CT image, Slice index 27, 512x512, Field of view 390x390 mm
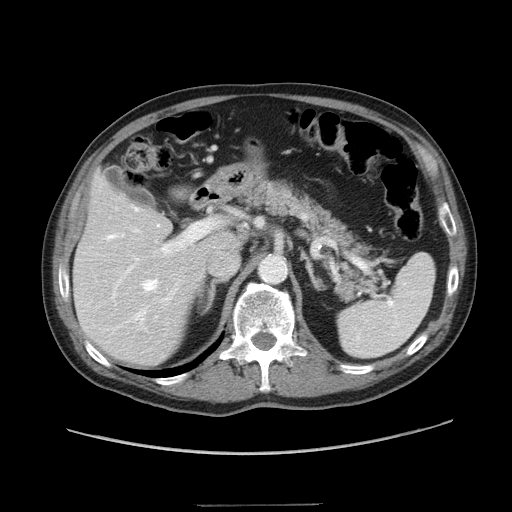

2 pancreas regions are located at bbox(241, 182, 366, 255); bbox(338, 261, 375, 296).